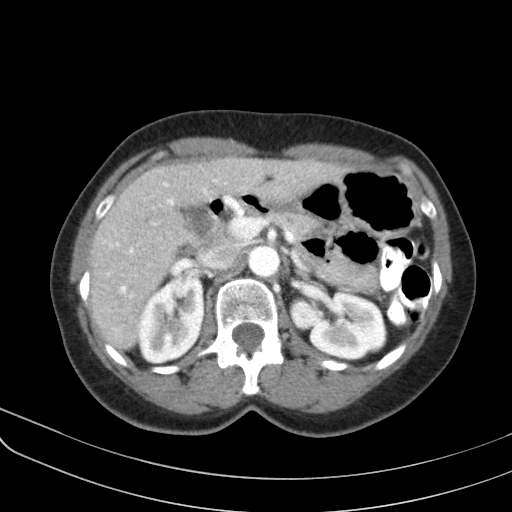 CT scan slice

<segmentation>
  <pancreas>(x1=266, y1=211, x2=321, y2=243)</pancreas>
</segmentation>